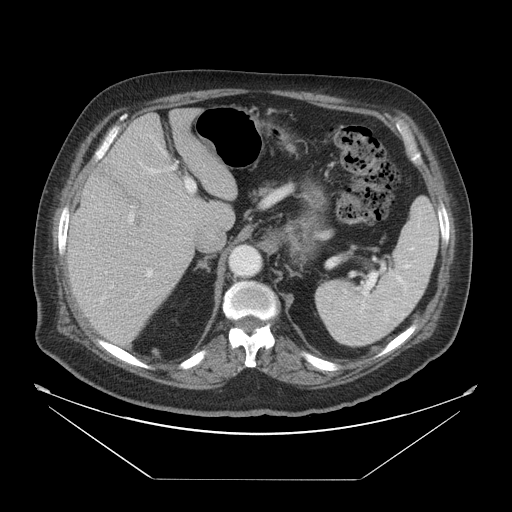

Liver; CT slice
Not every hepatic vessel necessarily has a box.
liver tumor: (x1=132, y1=209, x2=144, y2=235), (x1=93, y1=158, x2=139, y2=199) | hepatic vessel: (x1=185, y1=178, x2=195, y2=192), (x1=196, y1=228, x2=223, y2=250), (x1=128, y1=211, x2=133, y2=223), (x1=131, y1=206, x2=133, y2=207), (x1=167, y1=165, x2=175, y2=169), (x1=138, y1=161, x2=161, y2=174), (x1=146, y1=268, x2=152, y2=276)